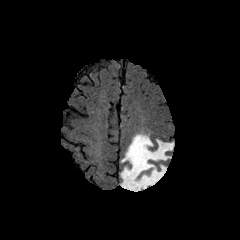
FLAIR MRI.
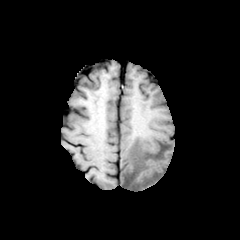
T1-weighted MRI.
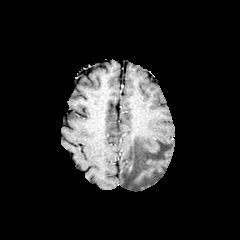
Post-contrast T1-weighted MR.
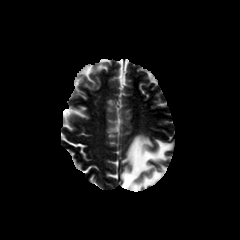
T2-weighted MR of the same slice.
edema: bbox(120, 134, 173, 191)